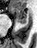 MRI.

Anterior hippocampus: bounding box (left=11, top=7, right=26, bottom=22).
Posterior hippocampus: bounding box (left=20, top=23, right=25, bottom=23).